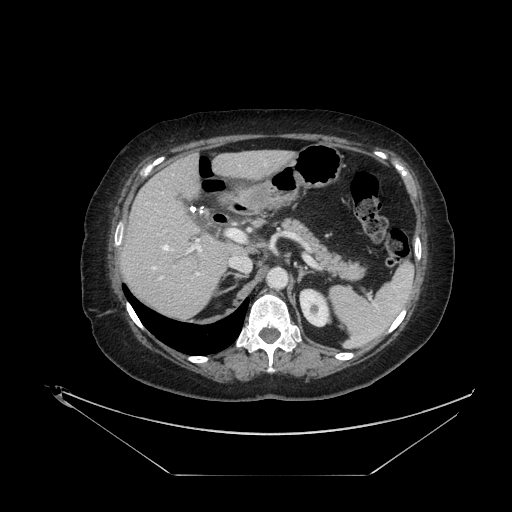
512x512, CT image
Segmented structures:
* pancreas: bbox(283, 219, 364, 279)